CT, Liver, Slice 625 of 722 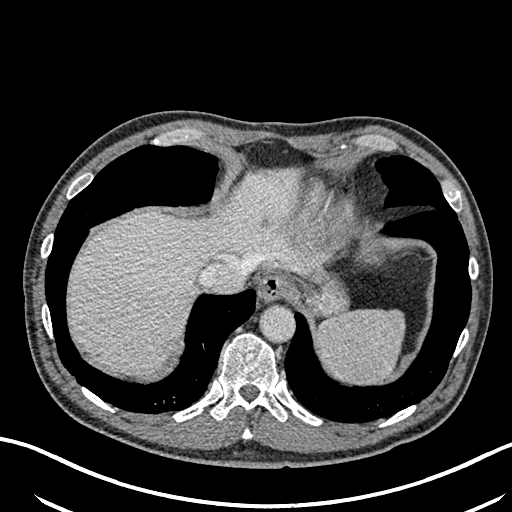

liver lesion: bbox(166, 341, 174, 356); bbox(260, 216, 270, 227) | liver: bbox(66, 168, 321, 375)